Slice 53/155 | Image size 240x240 | Image width 240 mm | Head
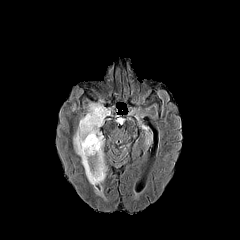
FLAIR MR.
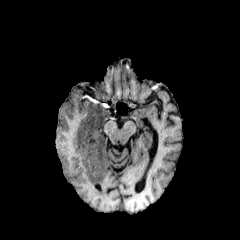
Same slice, T1-weighted MR image.
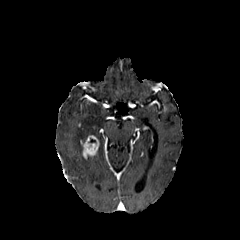
Post-contrast T1-weighted magnetic resonance of the same slice.
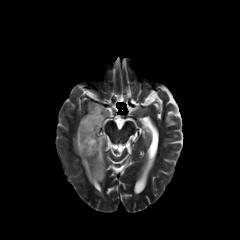
T2-weighted MRI of the same slice.
edema: box(73, 103, 110, 187) | enhancing tumor: box(80, 135, 98, 158)